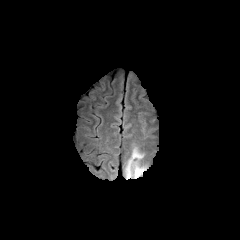
FLAIR MR image.
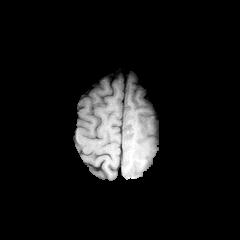
T1-weighted MR image.
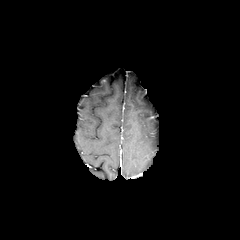
Post-contrast T1-weighted MRI of the same slice.
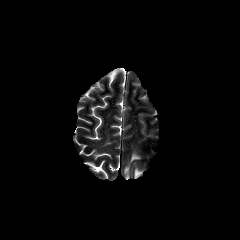
T2-weighted MRI.
240x240.
Edema: bounding box box(124, 154, 144, 179).